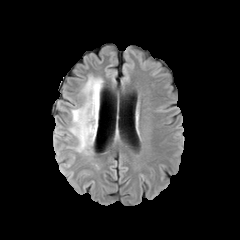
FLAIR MRI.
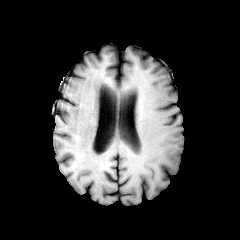
T1-weighted MR image.
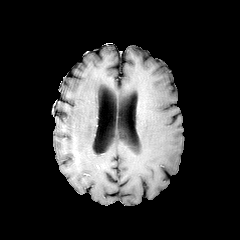
Post-contrast T1-weighted magnetic resonance of the same slice.
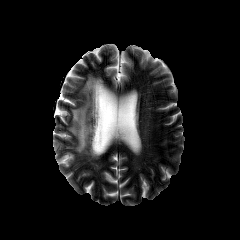
Same slice, T2-weighted MRI.
Head.
Edema at (68,76,103,155).